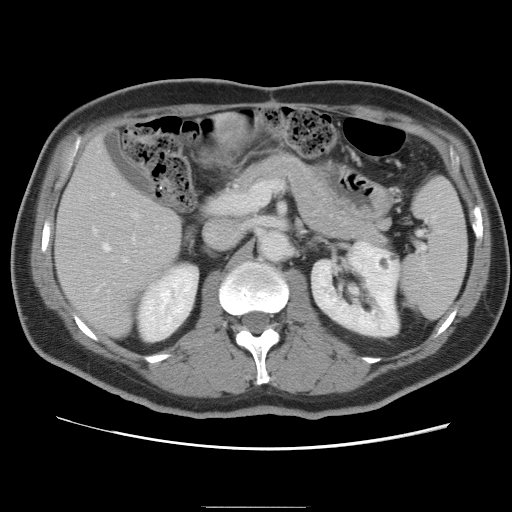 CT image, Liver

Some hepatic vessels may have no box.
hepatic_vessel:
  - rect(132, 235, 134, 240)
  - rect(101, 283, 103, 285)
  - rect(95, 287, 98, 290)
  - rect(102, 243, 109, 250)
  - rect(92, 227, 97, 233)
  - rect(123, 257, 127, 261)
  - rect(111, 192, 113, 194)
  - rect(132, 213, 138, 217)
liver_tumor:
  - rect(219, 119, 244, 133)